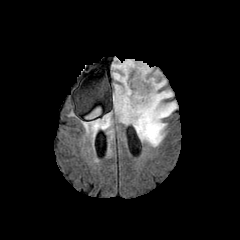
FLAIR magnetic resonance.
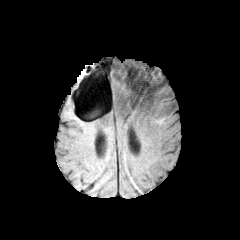
Same slice, T1-weighted magnetic resonance.
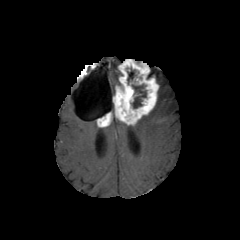
Post-contrast T1-weighted MRI.
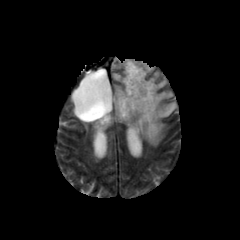
T2-weighted MR.
Brain.
Edema: (134, 90, 177, 146), (86, 108, 101, 131), (111, 61, 120, 85), (156, 77, 166, 88).
Enhancing tumor: (113, 60, 159, 124), (96, 112, 112, 126).
Non-enhancing tumor core: (132, 85, 146, 108), (127, 69, 135, 81).